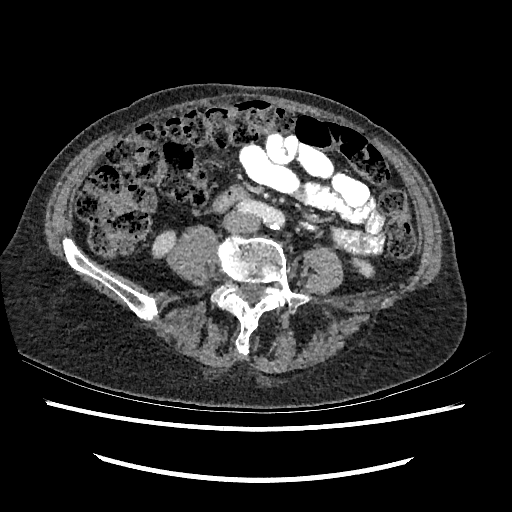

Abdomen | CT
- kidney: rect(149, 228, 181, 260); rect(355, 259, 371, 275)